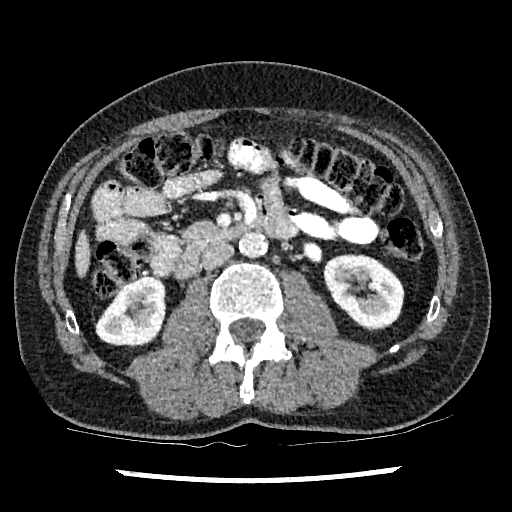 CT slice
Kidney = rect(97, 277, 164, 344); rect(325, 256, 402, 327).
Liver = rect(75, 230, 88, 276).